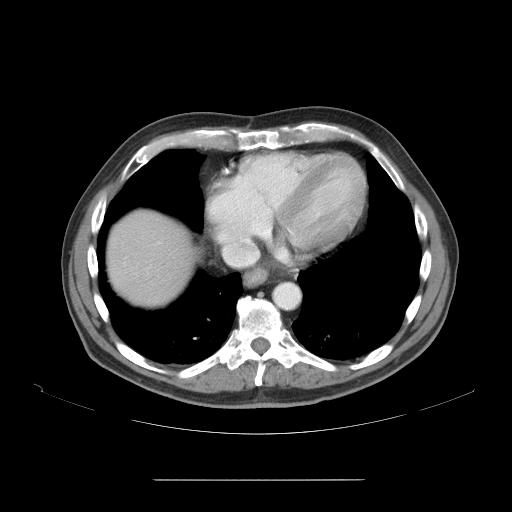

Computed tomography | 512x512 | Abdomen
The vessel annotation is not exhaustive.
Hepatic vessel: bounding box box(224, 244, 258, 265); box(238, 234, 249, 242).